CT 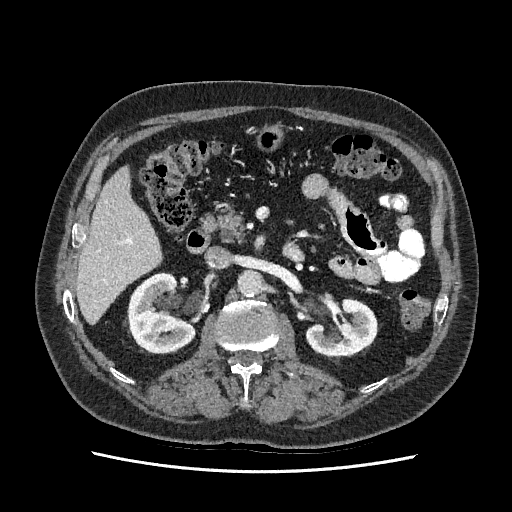

{
  "liver": [
    "x1=77 y1=165 x2=161 y2=325"
  ],
  "kidney": [
    "x1=307 y1=300 x2=376 y2=355",
    "x1=129 y1=274 x2=194 y2=352"
  ]
}